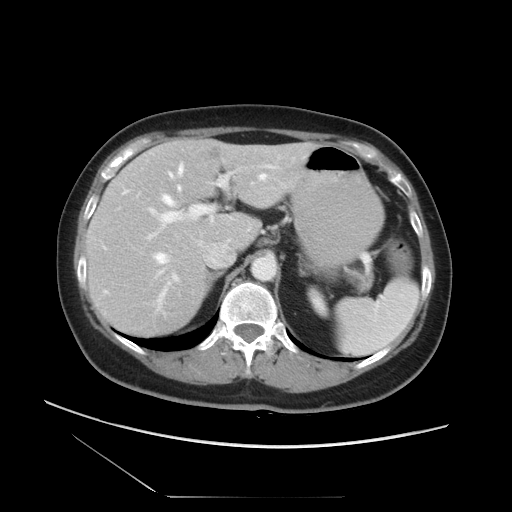
CT, Abdomen

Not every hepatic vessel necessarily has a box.
Top 15 of 18 hepatic vessel regions: <box>189,205,214,222</box>, <box>169,173,173,177</box>, <box>216,172,234,186</box>, <box>265,166,277,169</box>, <box>157,270,164,276</box>, <box>158,283,170,309</box>, <box>259,174,266,180</box>, <box>148,232,157,239</box>, <box>161,194,174,206</box>, <box>154,254,167,263</box>, <box>198,241,202,245</box>, <box>172,274,177,280</box>, <box>150,209,156,214</box>, <box>159,211,182,229</box>, <box>177,164,183,175</box>.